Image width 240 mm. Image size 240x240. Head. Slice 62 of 155.
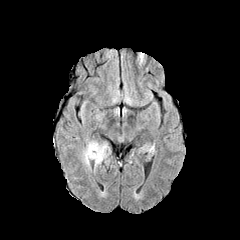
FLAIR MR.
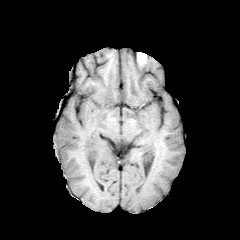
T1-weighted MR.
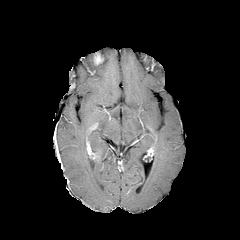
Same slice, post-contrast T1-weighted magnetic resonance.
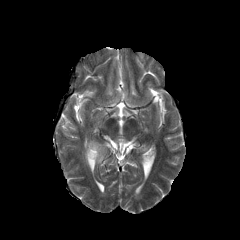
Same slice, T2-weighted magnetic resonance.
Edema = 90, 140, 110, 172; 79, 146, 91, 172.